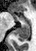
MR image. The posterior hippocampus is located at <bbox>14, 23, 30, 41</bbox>. The anterior hippocampus lies within <bbox>16, 17, 18, 19</bbox>.